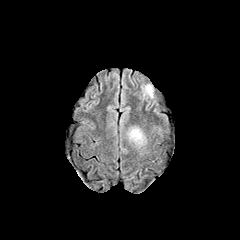
FLAIR MR image.
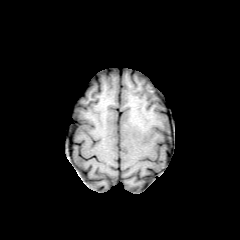
T1-weighted MRI.
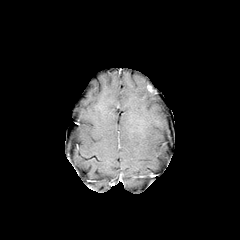
Post-contrast T1-weighted MRI of the same slice.
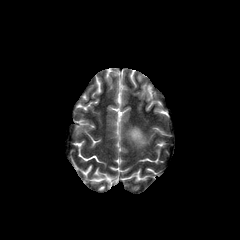
T2-weighted MRI.
Edema — x1=128, y1=127, x2=146, y2=147.